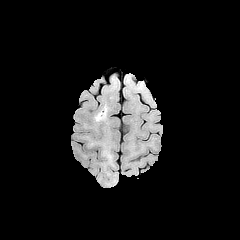
FLAIR MRI.
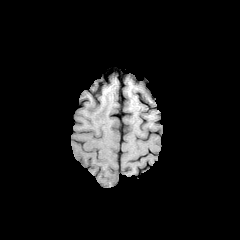
T1-weighted MR.
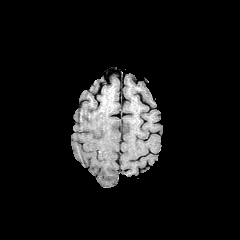
Post-contrast T1-weighted MR image.
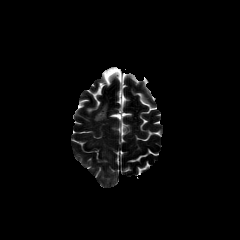
T2-weighted magnetic resonance of the same slice.
Brain
Edema = (left=97, top=107, right=107, bottom=119).